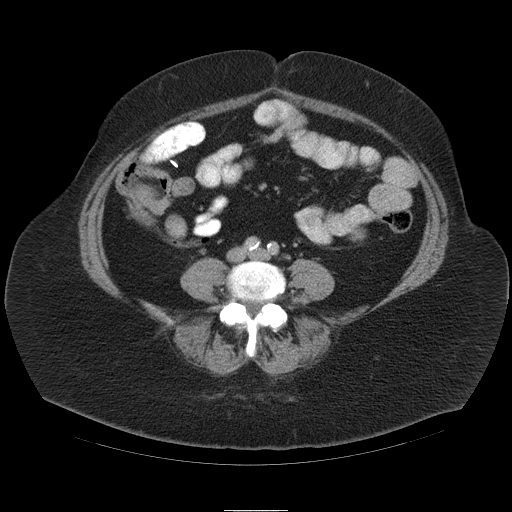
CT scan slice
colon tumor: (146,168,173,194), (129,185,168,214)